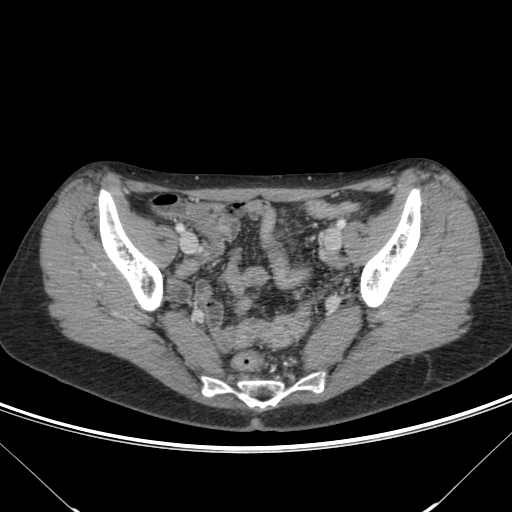 Computed tomography
- colon tumor: bbox(234, 312, 310, 349)